240x240, Slice 124 of 155
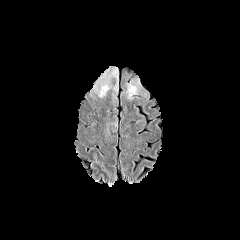
FLAIR MRI.
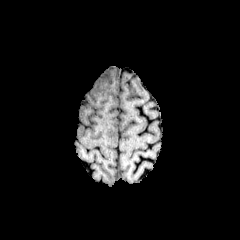
T1-weighted magnetic resonance of the same slice.
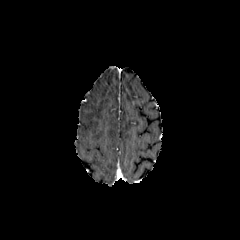
Post-contrast T1-weighted MR image.
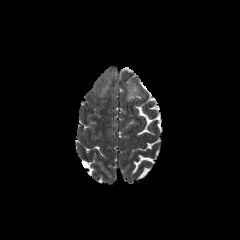
T2-weighted MRI.
The edema is located at box(100, 84, 108, 96).